FLAIR MR image.
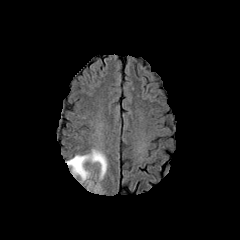
T1-weighted MR image.
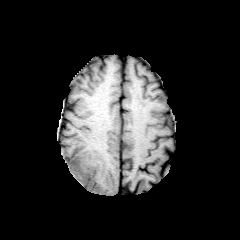
Post-contrast T1-weighted MR.
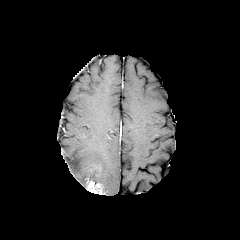
T2-weighted magnetic resonance.
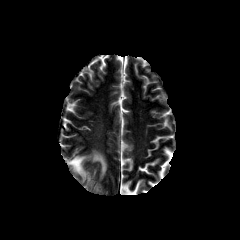
Brain
The enhancing tumor is bounded by [x1=85, y1=172, x2=102, y2=193]. The edema appears at [x1=66, y1=149, x2=107, y2=182].